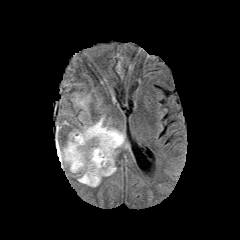
FLAIR MR image.
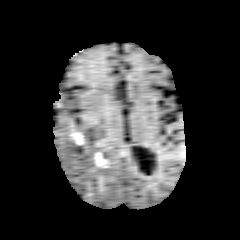
T1-weighted magnetic resonance.
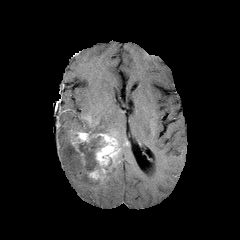
Same slice, post-contrast T1-weighted MRI.
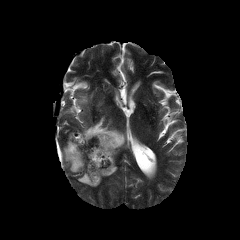
T2-weighted MR of the same slice.
Edema: bounding box region(71, 94, 88, 109); region(82, 117, 125, 139); region(59, 130, 116, 187).
Enhancing tumor: bounding box region(89, 170, 99, 178); region(77, 132, 91, 141); region(95, 132, 119, 164).